Head.
FLAIR MRI.
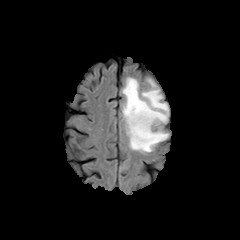
T1-weighted magnetic resonance.
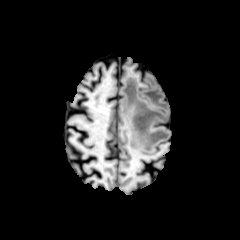
Post-contrast T1-weighted MR.
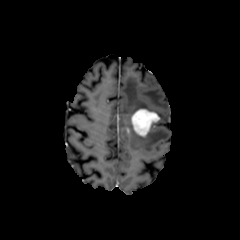
T2-weighted MR image.
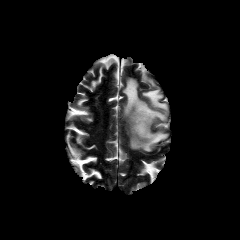
Edema = {"x1": 122, "y1": 77, "x2": 168, "y2": 152}.
Enhancing tumor = {"x1": 131, "y1": 109, "x2": 160, "y2": 137}.